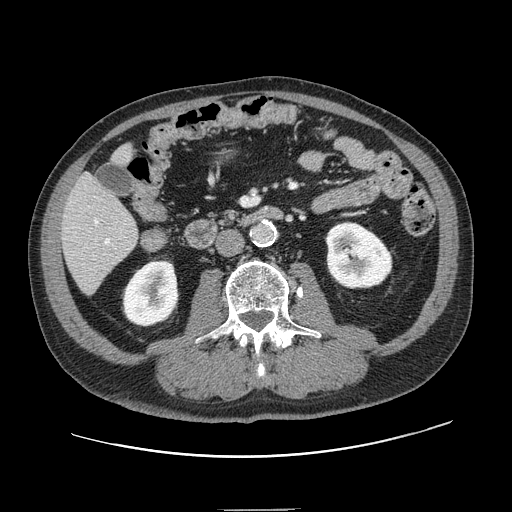

CT scan slice.

Segmented structures:
• pancreas: box(215, 208, 243, 224)